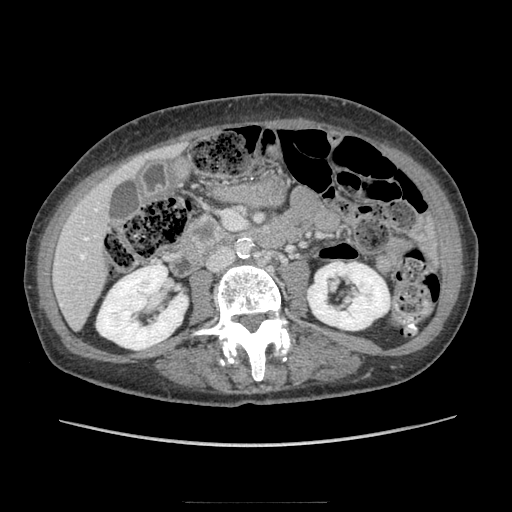 CT scan slice

The pancreas lies within (182,213,230,259). The pancreatic tumor is bounded by (193,222,217,242).